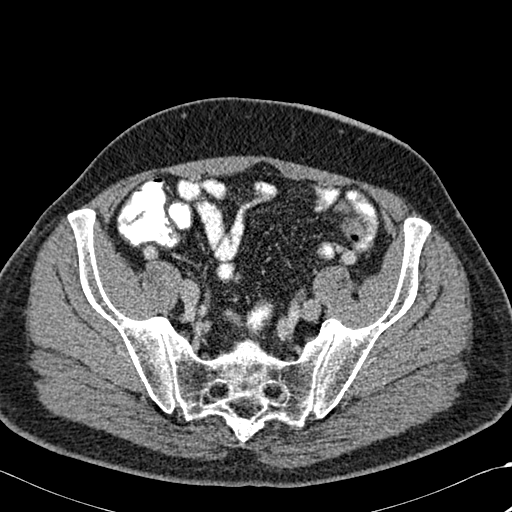
CT

Annotated regions:
• bone: (68, 209, 430, 441)